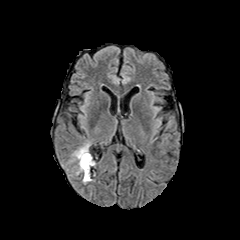
FLAIR MR image.
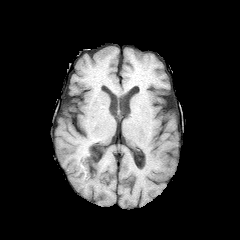
Same slice, T1-weighted MR image.
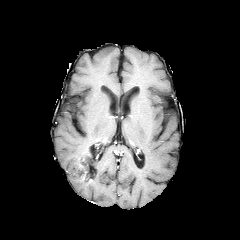
Post-contrast T1-weighted MR image of the same slice.
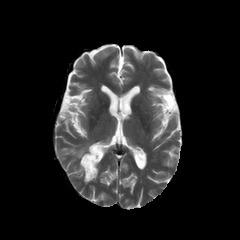
Same slice, T2-weighted MR.
Non-enhancing tumor core — 80:150:94:178.
Edema — 72:143:91:175, 83:159:96:182.